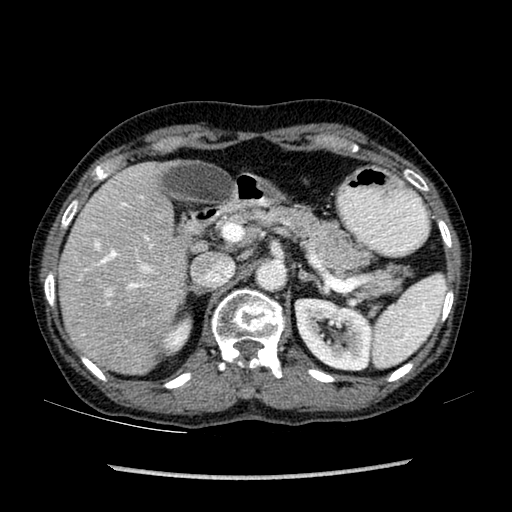
Abdomen; CT image; Image size 512x512
Kidney: bounding box {"x1": 163, "y1": 322, "x2": 188, "y2": 350}, {"x1": 296, "y1": 299, "x2": 370, "y2": 369}.
Liver: bounding box {"x1": 60, "y1": 169, "x2": 186, "y2": 372}.